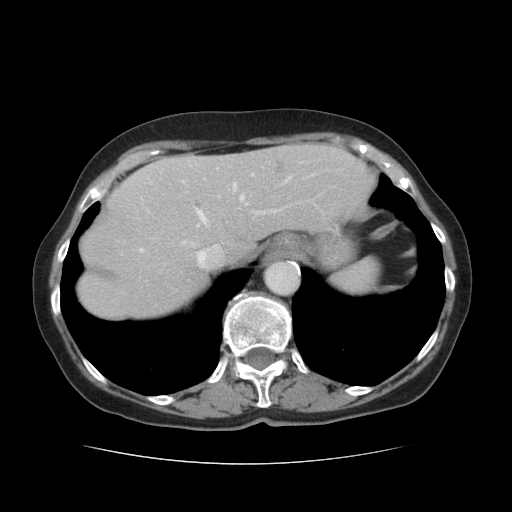

CT scan slice | 512x512 px
{"focal_liver_lesion": ["(276, 161, 284, 171)"], "bone": ["(358, 144, 369, 153)", "(51, 282, 60, 315)", "(56, 238, 69, 266)", "(207, 292, 308, 407)", "(344, 386, 372, 396)", "(77, 180, 103, 214)", "(82, 358, 106, 383)", "(397, 175, 416, 193)", "(431, 222, 446, 244)", "(147, 396, 174, 404)", "(445, 266, 454, 291)", "(386, 166, 396, 176)", "(417, 330, 437, 360)"], "lung": ["(291, 173, 445, 385)", "(60, 202, 251, 395)"], "liver": ["(79, 143, 374, 321)"]}